CT, Slice 188 of 241, Chest
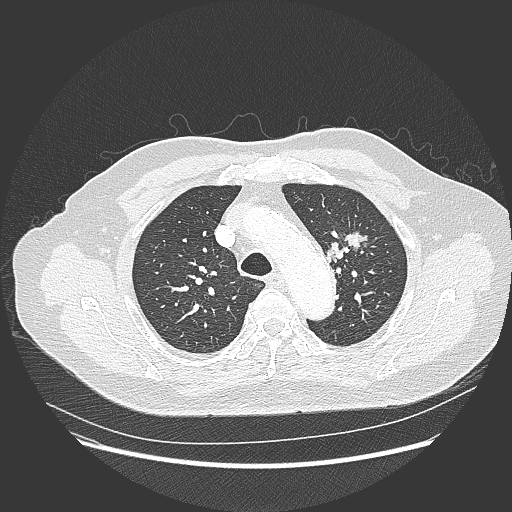

The lung tumor is located at box=[324, 230, 376, 267].